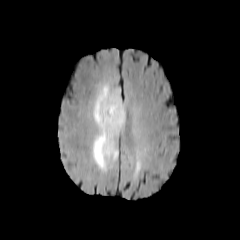
FLAIR MRI.
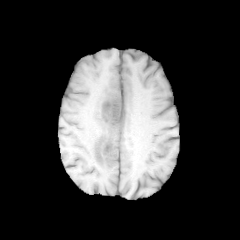
T1-weighted magnetic resonance.
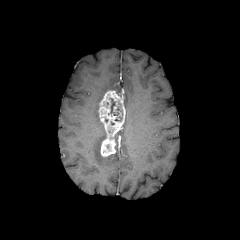
Post-contrast T1-weighted MR.
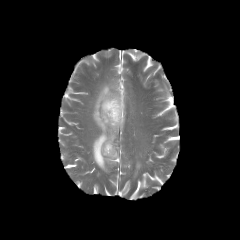
Same slice, T2-weighted magnetic resonance.
Annotated regions:
* enhancing tumor: (x1=98, y1=91, x2=125, y2=156)
* edema: (x1=93, y1=84, x2=119, y2=172)
* non-enhancing tumor core: (x1=107, y1=98, x2=121, y2=116)